Brain
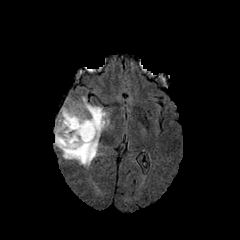
FLAIR MR image.
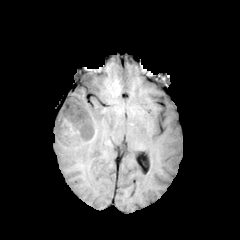
Same slice, T1-weighted MR image.
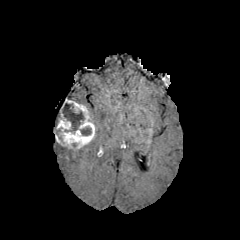
Post-contrast T1-weighted magnetic resonance of the same slice.
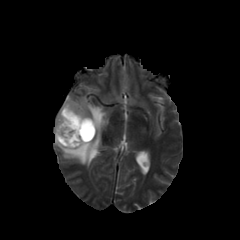
T2-weighted MR.
The edema is bounded by 54 95 110 168. The non-enhancing tumor core appears at 62 103 91 135. The enhancing tumor lies within 54 98 94 149.